Slice index 72.
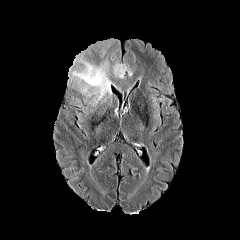
FLAIR magnetic resonance.
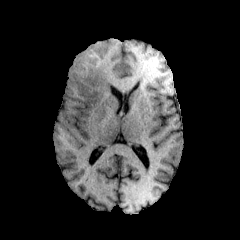
T1-weighted MR.
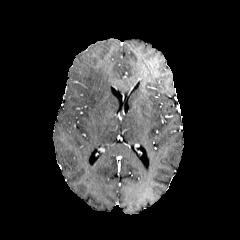
Post-contrast T1-weighted MR.
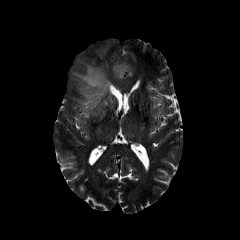
Same slice, T2-weighted MR image.
Annotated regions:
• edema: box=[68, 57, 115, 106]; box=[112, 63, 132, 78]